FLAIR magnetic resonance.
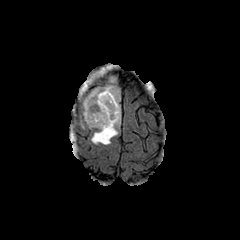
T1-weighted MR image.
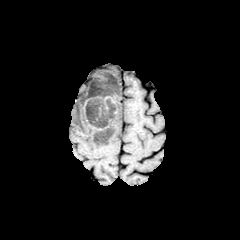
Post-contrast T1-weighted MRI.
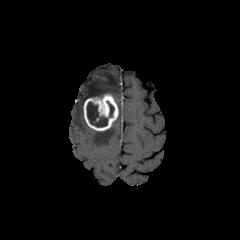
T2-weighted MR.
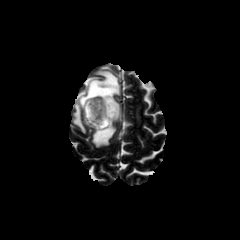
Non-enhancing tumor core = (87,102,107,127).
Edema = (74,67,120,146).
Enhancing tumor = (83,93,118,131).